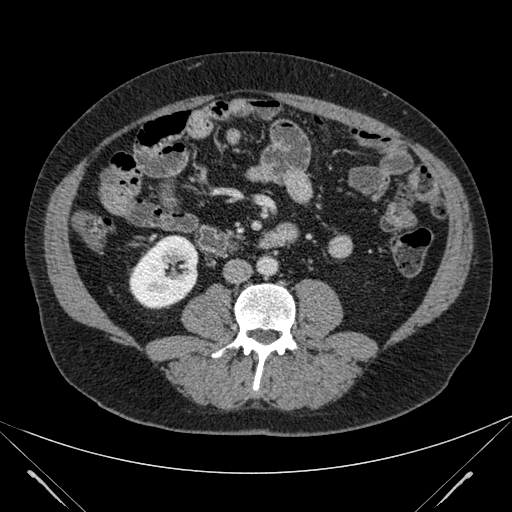 CT
* kidney: (130,236,197,307)